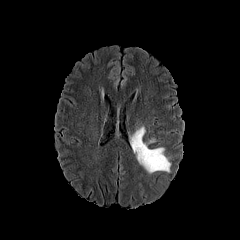
FLAIR magnetic resonance.
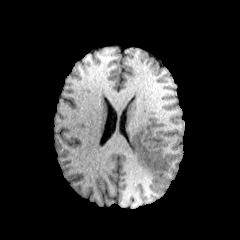
Same slice, T1-weighted MR image.
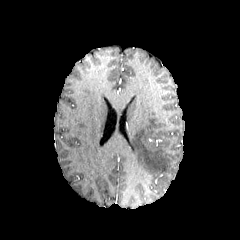
Post-contrast T1-weighted MR.
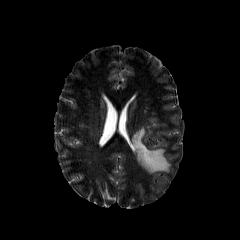
Same slice, T2-weighted magnetic resonance.
Brain
The edema is at box(130, 127, 170, 173).